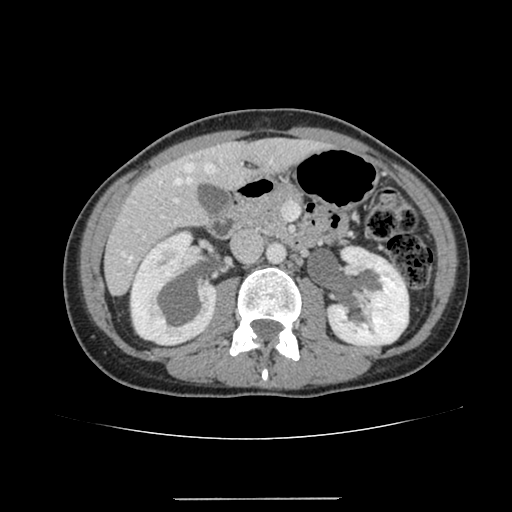
CT image
liver: {"x1": 104, "y1": 138, "x2": 325, "y2": 295} | kidney: {"x1": 131, "y1": 232, "x2": 215, "y2": 344}, {"x1": 328, "y1": 247, "x2": 408, "y2": 345}